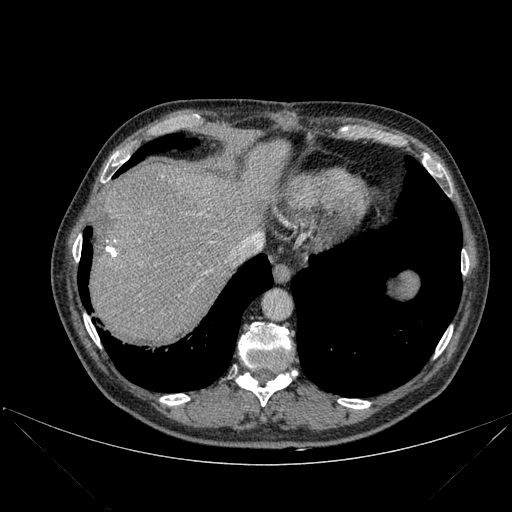 Computed tomography
Lung: l=78, t=227, r=92, b=309; l=98, t=254, r=272, b=391; l=114, t=133, r=198, b=177; l=291, t=156, r=461, b=396.
Bone: l=338, t=398, r=370, b=408; l=160, t=394, r=189, b=405; l=84, t=314, r=100, b=346; l=72, t=234, r=81, b=261; l=103, t=152, r=127, b=174; l=236, t=373, r=291, b=406; l=461, t=249, r=468, b=274; l=424, t=163, r=441, b=176; l=239, t=322, r=290, b=370; l=434, t=328, r=452, b=357.
Liver: l=90, t=142, r=288, b=344.